Liver, CT slice, Slice index 89 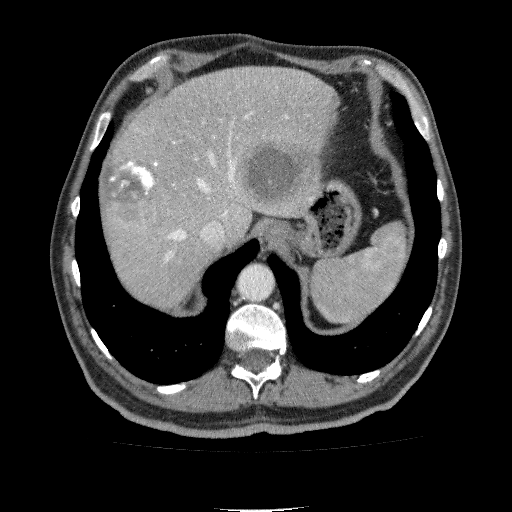 {
  "liver": [
    "bbox(102, 68, 340, 312)"
  ],
  "focal_liver_lesion": [
    "bbox(237, 140, 314, 206)",
    "bbox(100, 150, 159, 221)"
  ]
}